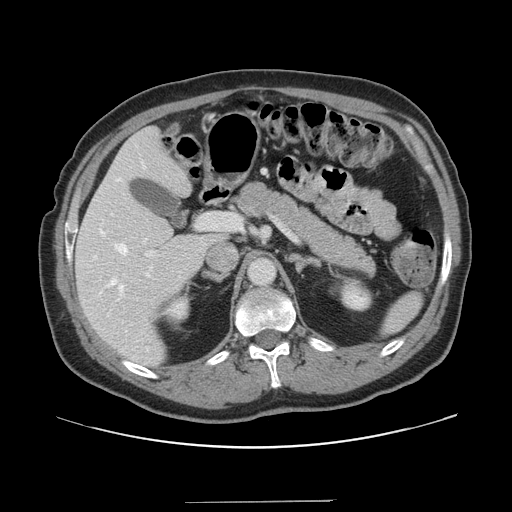

Computed tomography

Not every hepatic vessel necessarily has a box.
{"hepatic_vessel": ["<box>142,162,145,167</box>", "<box>116,178,121,180</box>", "<box>115,243,127,254</box>", "<box>100,230,104,234</box>", "<box>108,278,116,285</box>", "<box>145,251,154,256</box>", "<box>197,213,241,229</box>", "<box>118,285,123,295</box>", "<box>125,330,127,332</box>"]}